CT slice

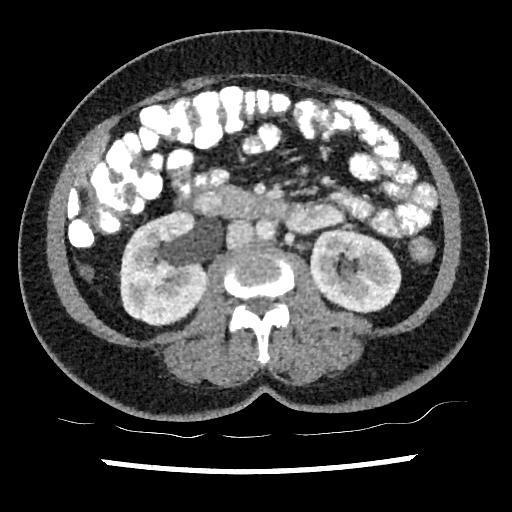 kidney:
  - 121 213 206 324
  - 311 231 400 311
liver:
  - 78 135 106 182